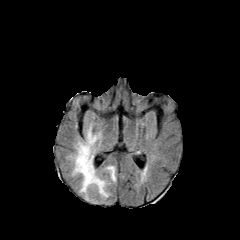
FLAIR MRI.
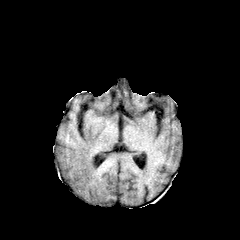
T1-weighted MR of the same slice.
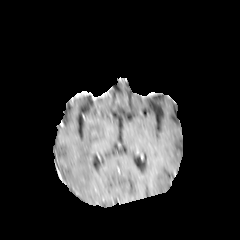
Post-contrast T1-weighted magnetic resonance.
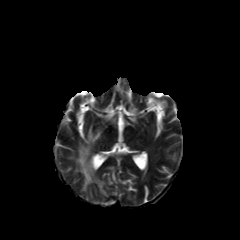
T2-weighted MR of the same slice.
Brain
Edema: bounding box left=70, top=125, right=116, bottom=199.